Liver | CT slice | 512x512 px | Field of view 351x351 mm
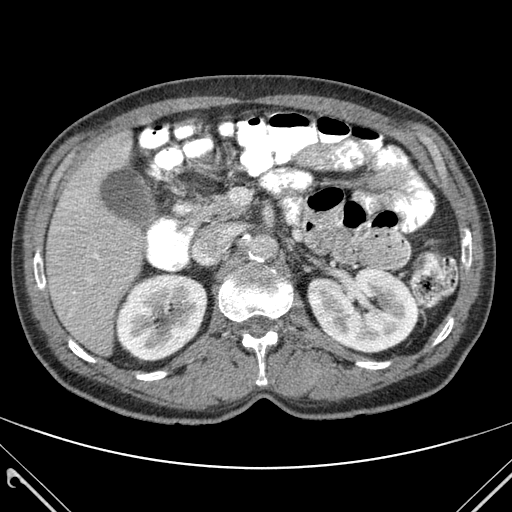

Bone — [434, 319, 452, 343], [219, 270, 292, 321], [137, 372, 165, 380], [242, 331, 277, 384], [34, 251, 45, 288], [462, 231, 471, 265], [357, 362, 389, 369], [69, 341, 94, 361].
Liver — [46, 132, 147, 354].
Kidney — [309, 268, 417, 351], [117, 275, 205, 359].